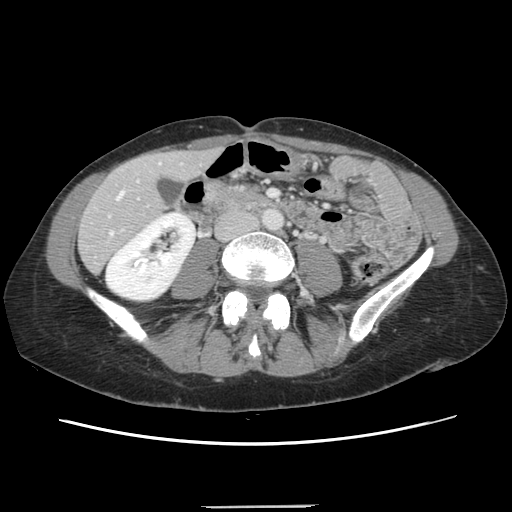 CT

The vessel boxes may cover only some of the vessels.
2 hepatic vessel regions appear at [109,231,112,235], [116,191,122,199].